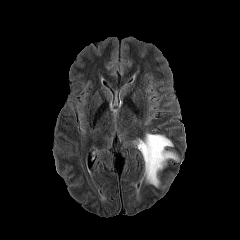
FLAIR MR image.
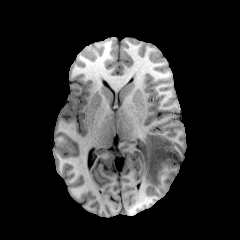
T1-weighted MRI.
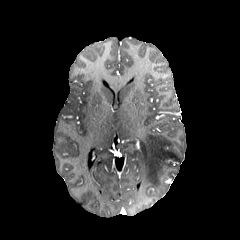
Post-contrast T1-weighted magnetic resonance of the same slice.
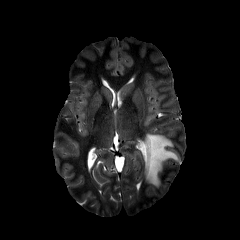
Same slice, T2-weighted MRI.
240x240; Head
• edema: 139, 134, 179, 188